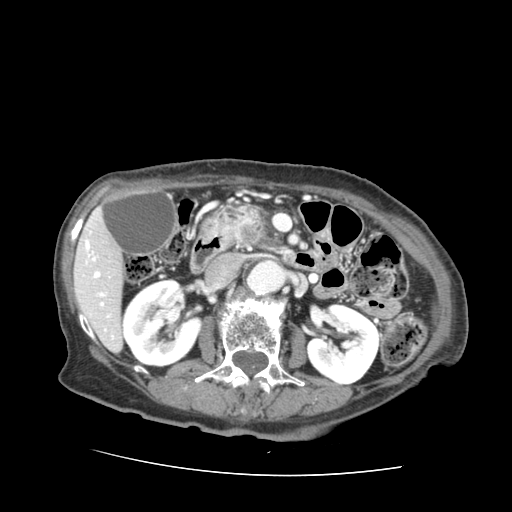
Computed tomography.
pancreas:
  - (x1=215, y1=202, x2=282, y2=249)
pancreatic_tumor:
  - (x1=218, y1=211, x2=265, y2=247)